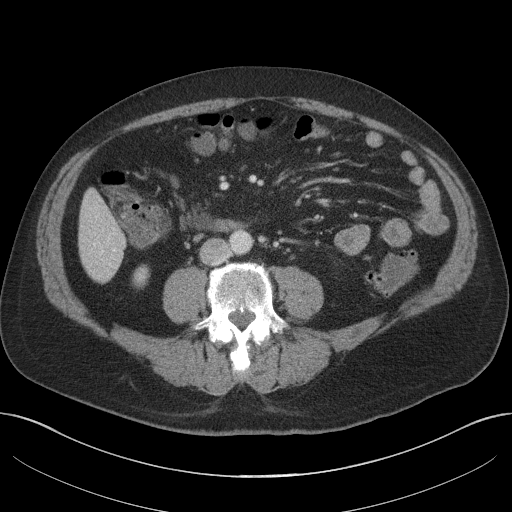 512x512 px | CT image | Liver

Liver — <bbox>79, 191, 124, 280</bbox>.